CT image
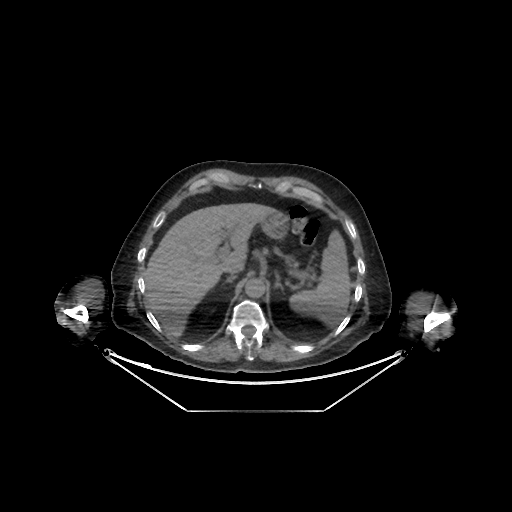
Liver = bbox=[141, 203, 275, 336].